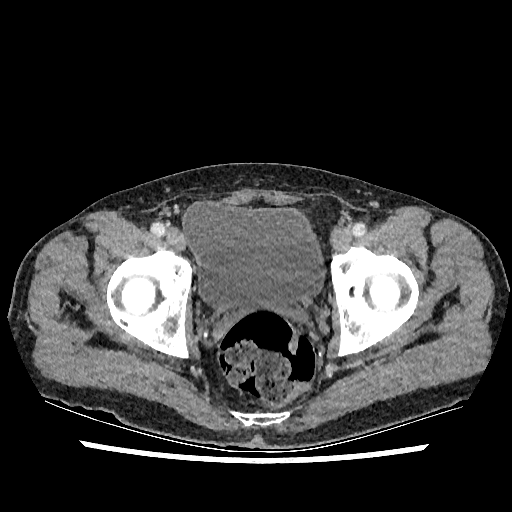
CT image. Segmented structures:
• urinary bladder: 183, 201, 325, 331